Head; Slice index 54
FLAIR magnetic resonance.
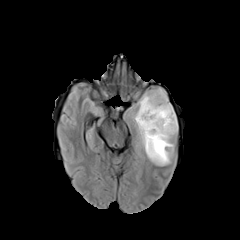
T1-weighted MR.
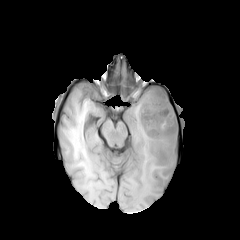
Post-contrast T1-weighted magnetic resonance.
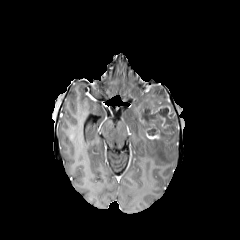
T2-weighted MR image.
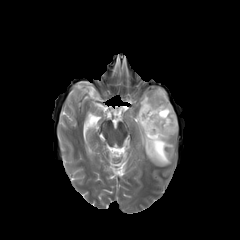
<segmentation>
  <non-enhancing_tumor_core>[138,86,177,138]</non-enhancing_tumor_core>
  <edema>[129,88,178,166]</edema>
</segmentation>